Slice index 72
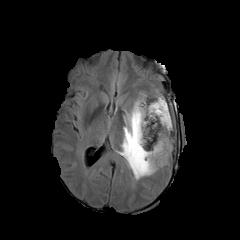
FLAIR MRI.
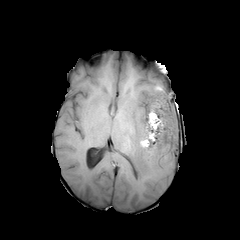
T1-weighted MRI.
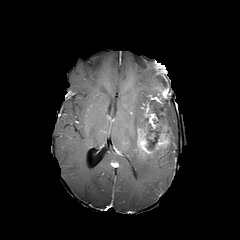
Post-contrast T1-weighted MR of the same slice.
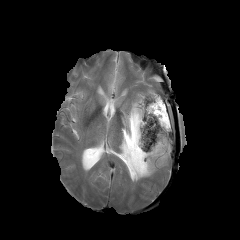
T2-weighted MR of the same slice.
non-enhancing_tumor_core:
  - 133:126:139:145
  - 140:104:169:155
edema:
  - 112:91:173:182
  - 108:72:120:92
enhancing_tumor:
  - 137:129:144:155
  - 156:136:168:149